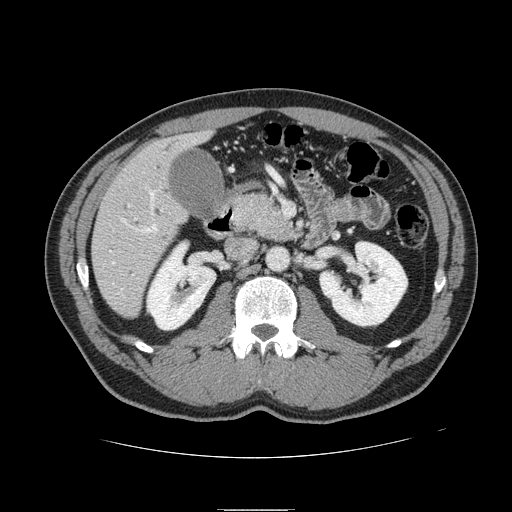
Computed tomography; Abdomen
Pancreas = left=231, top=194, right=297, bottom=240.
Pancreatic tumor = left=242, top=198, right=273, bottom=226.